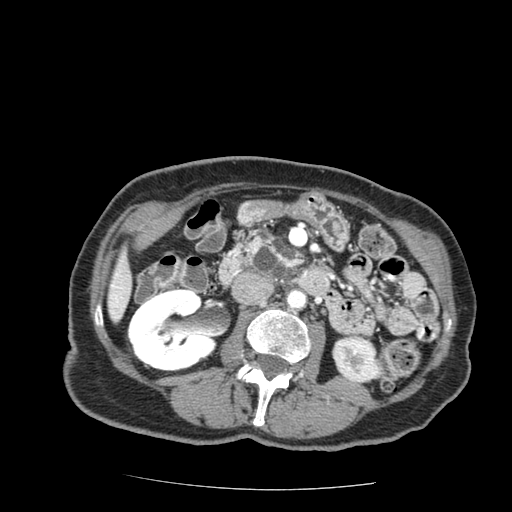 Abdomen. 512x512. CT slice.

The pancreas lies within (246,230,304,287). The pancreatic tumor lies within (253,239,307,279).